Abdomen; Slice 38/97; CT slice; Field of view 460x460 mm 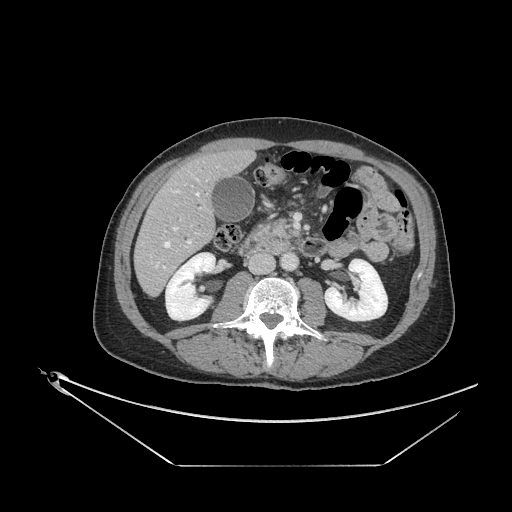 pancreatic tumor: [273,227,288,239] | pancreas: [259,220,299,240]